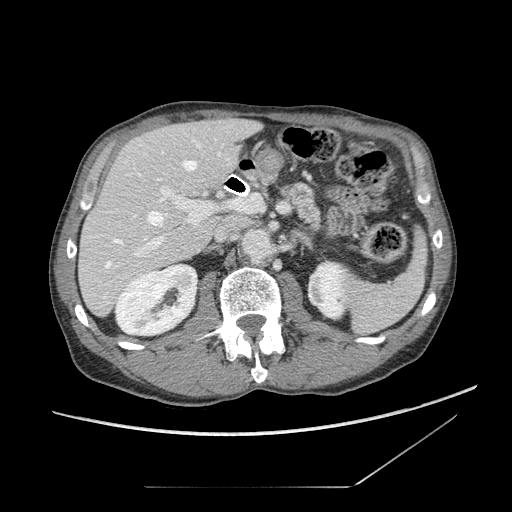 CT
• pancreas: (x1=286, y1=190, x2=320, y2=228)